Slice 211/461 | Liver | CT scan slice | 512x512 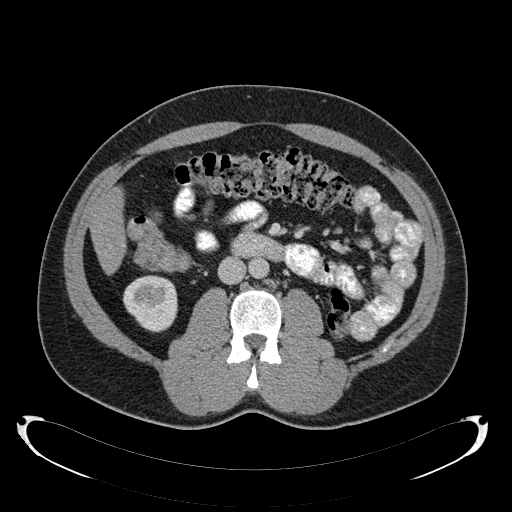
Annotated regions:
* kidney: 124:276:176:331
* liver: 90:190:125:270